Slice index 485. CT.

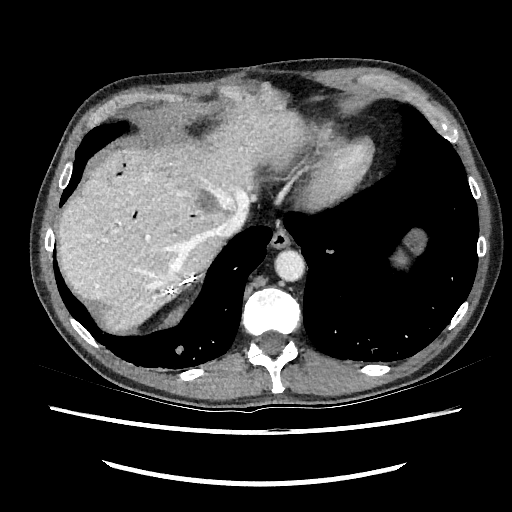 Liver: bounding box {"x1": 59, "y1": 88, "x2": 310, "y2": 330}.
Liver lesion: bounding box {"x1": 197, "y1": 189, "x2": 219, "y2": 211}.